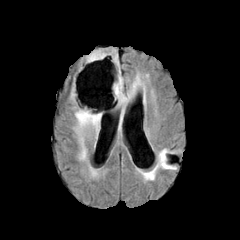
FLAIR magnetic resonance.
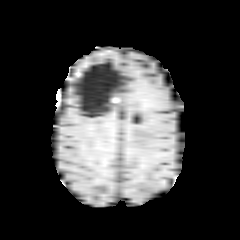
T1-weighted magnetic resonance of the same slice.
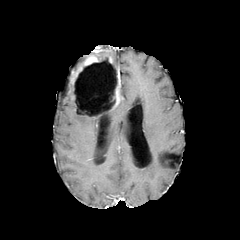
Post-contrast T1-weighted MR image of the same slice.
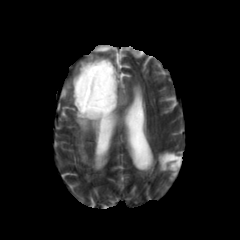
Same slice, T2-weighted MR.
Head | 240x240 px
Non-enhancing tumor core = (x1=73, y1=68, x2=118, y2=117).
Enhancing tumor = (x1=85, y1=54, x2=97, y2=63), (x1=115, y1=71, x2=123, y2=103).
Edema = (x1=158, y1=150, x2=173, y2=171), (x1=116, y1=72, x2=145, y2=131), (x1=70, y1=90, x2=76, y2=105), (x1=72, y1=108, x2=102, y2=160), (x1=110, y1=50, x2=119, y2=67).